Computed tomography. Image size 512x512. 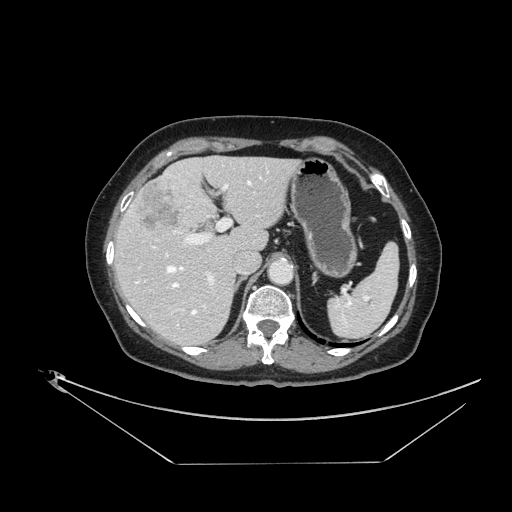

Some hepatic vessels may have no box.
<segmentation>
  <liver_tumor>[x1=132, y1=181, x2=185, y2=232]</liver_tumor>
  <hepatic_vessel>[x1=153, y1=247, x2=154, y2=248], [x1=217, y1=219, x2=230, y2=229], [x1=191, y1=309, x2=196, y2=314], [x1=207, y1=273, x2=213, y2=284], [x1=171, y1=283, x2=178, y2=287], [x1=166, y1=265, x2=183, y2=272], [x1=185, y1=234, x2=210, y2=244]</hepatic_vessel>
</segmentation>